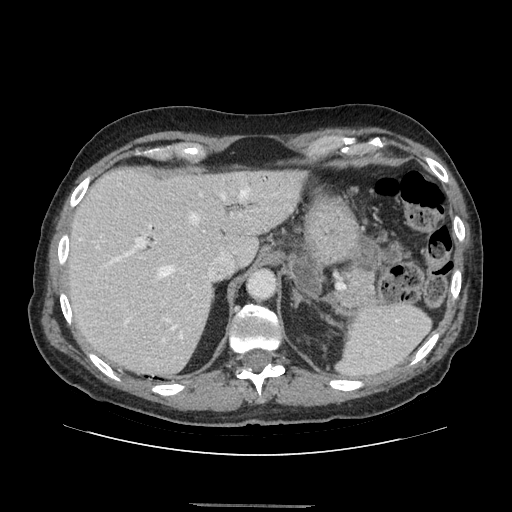
CT slice
{
  "pancreas": [
    "(left=346, top=265, right=374, bottom=306)"
  ]
}